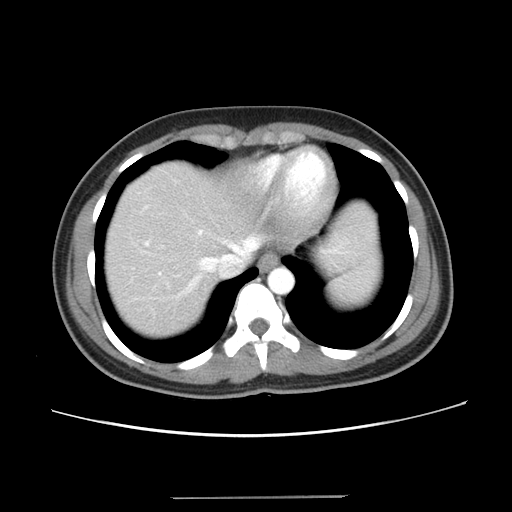
Liver, CT slice

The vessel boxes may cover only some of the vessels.
<segmentation>
  <hepatic_vessel>[201,258,217,271], [223,255,226,257], [145,206,148,208], [229,243,235,248], [178,275,201,296], [146,242,148,245], [159,273,161,274], [199,230,202,234]</hepatic_vessel>
</segmentation>